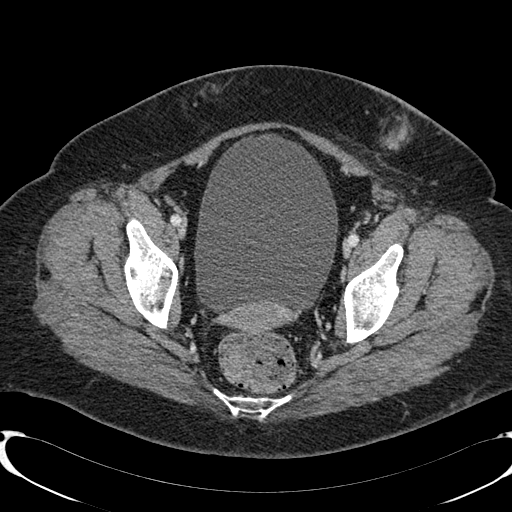
512x512; CT
The urinary bladder lies within left=195, top=134, right=337, bottom=308.